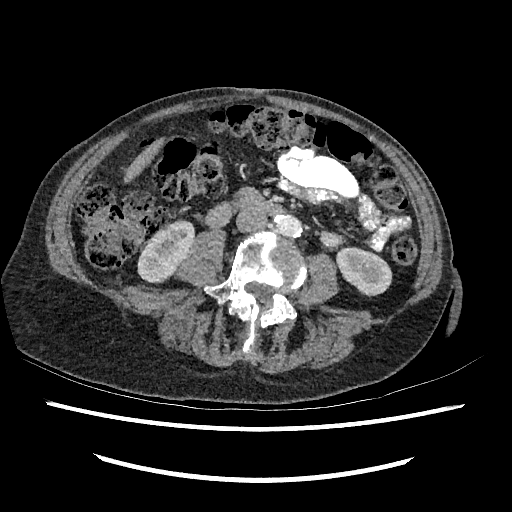

CT image

2 kidney regions are located at bbox(138, 223, 192, 281); bbox(337, 248, 391, 294). The liver is bounded by bbox(128, 141, 161, 177).